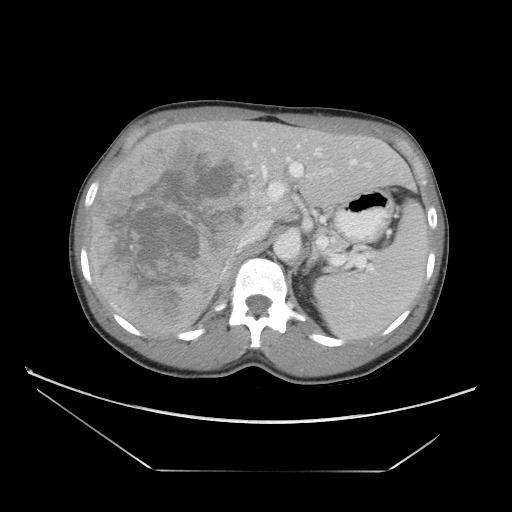 CT
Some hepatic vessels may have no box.
Hepatic vessel — box=[263, 167, 265, 174]; box=[286, 157, 301, 175]; box=[271, 185, 282, 196]; box=[271, 148, 275, 152].
Liver tumor — box=[89, 124, 265, 334].